FLAIR magnetic resonance.
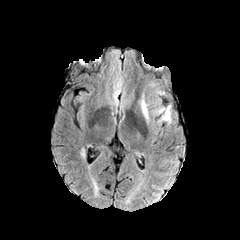
T1-weighted MR.
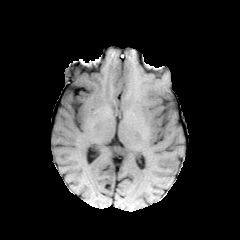
Post-contrast T1-weighted MR.
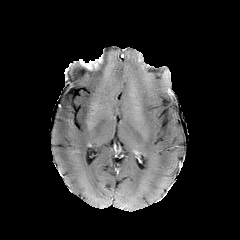
T2-weighted MR.
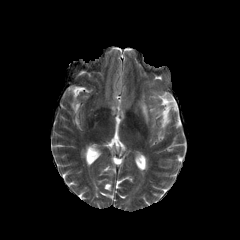
Brain
edema:
  - x1=141 y1=100 x2=148 y2=119
  - x1=159 y1=105 x2=171 y2=121